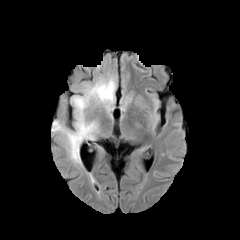
FLAIR MRI.
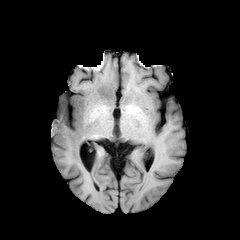
Same slice, T1-weighted MRI.
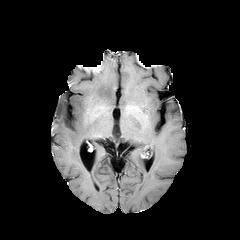
Post-contrast T1-weighted MR image.
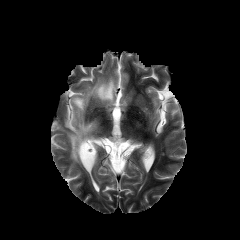
Same slice, T2-weighted MRI.
{
  "edema": [
    "(51, 73, 116, 169)"
  ]
}